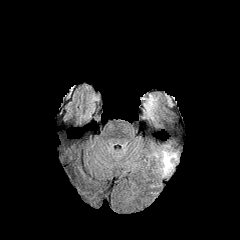
FLAIR magnetic resonance.
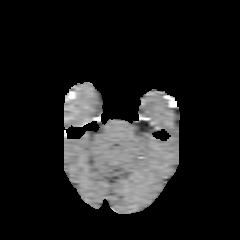
T1-weighted MRI.
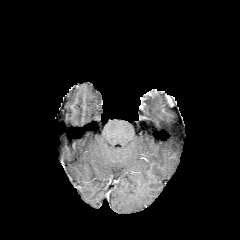
Post-contrast T1-weighted MRI.
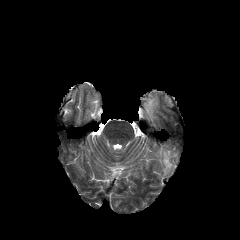
T2-weighted MR image.
Brain
<segmentation>
  <edema>(x1=151, y1=141, x2=180, y2=177), (x1=143, y1=93, x2=160, y2=122)</edema>
</segmentation>